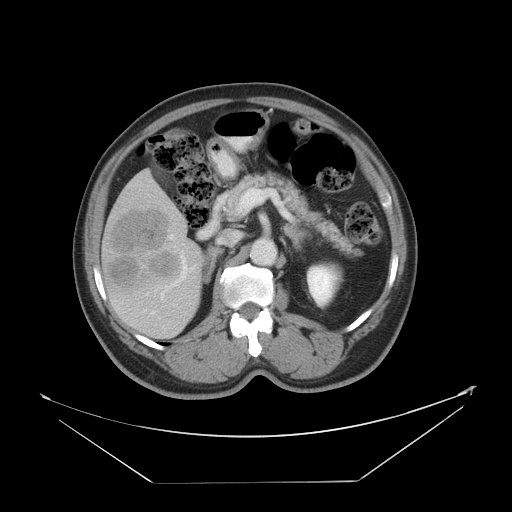
CT.

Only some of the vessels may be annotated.
Annotated regions:
• hepatic vessel: [154, 251, 196, 299], [152, 310, 155, 314], [169, 235, 175, 239], [143, 309, 145, 312]
• liver tumor: [109, 209, 179, 287]